FLAIR MRI.
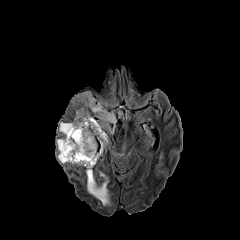
T1-weighted MRI.
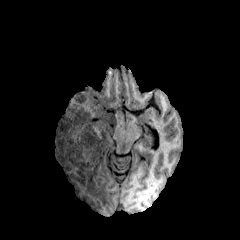
Post-contrast T1-weighted MR image.
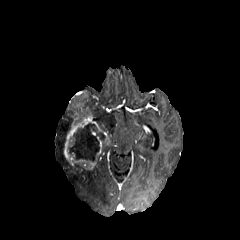
T2-weighted MRI.
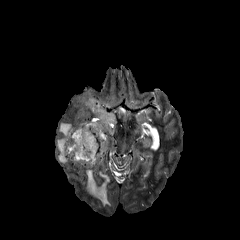
240x240 px
Findings:
* non-enhancing tumor core: (x1=63, y1=102, x2=73, y2=125), (x1=68, y1=123, x2=99, y2=161)
* edema: (x1=83, y1=91, x2=116, y2=130), (x1=55, y1=121, x2=70, y2=164), (x1=85, y1=170, x2=109, y2=206)
* enhancing tumor: (x1=63, y1=91, x2=109, y2=172)